CT scan slice; Abdomen; Slice index 326; 512x512; Field of view 373 mm wide, 0.80 mm slice spacing
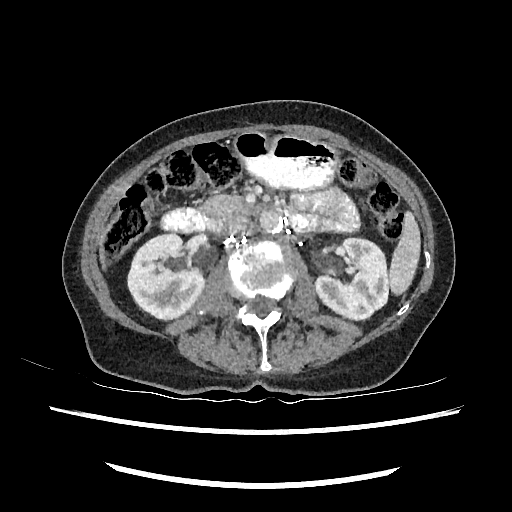
2 kidney regions appear at bbox(316, 238, 388, 319); bbox(128, 234, 203, 318). The liver appears at bbox(100, 234, 105, 267).